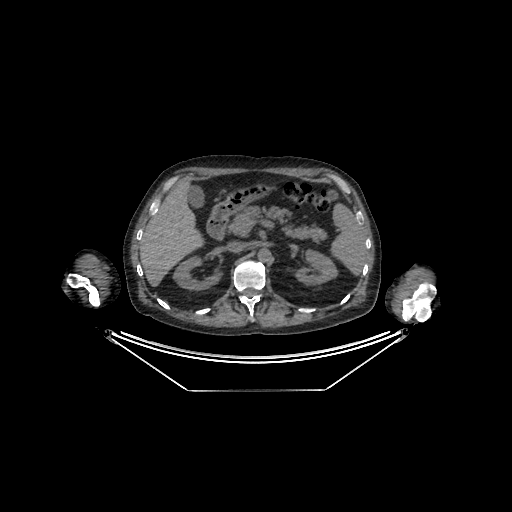

Computed tomography
The liver appears at x1=137, y1=176, x2=203, y2=285. 2 kidney regions are bounded by x1=173, y1=254, x2=222, y2=290; x1=294, y1=249, x2=337, y2=285.